Image size 240x240. Slice 39 of 155. Brain.
FLAIR MRI.
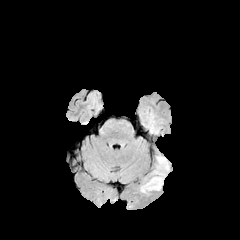
T1-weighted magnetic resonance.
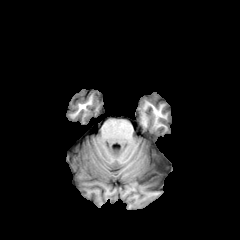
Post-contrast T1-weighted MR.
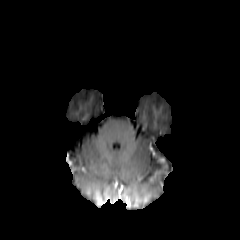
T2-weighted MRI.
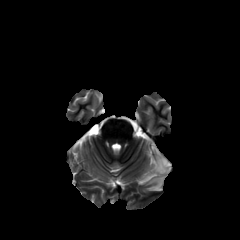
edema:
  - box=[142, 149, 170, 190]
non-enhancing_tumor_core:
  - box=[156, 157, 168, 173]